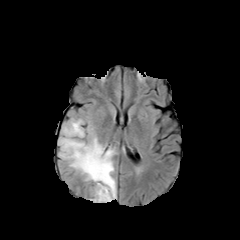
FLAIR MRI.
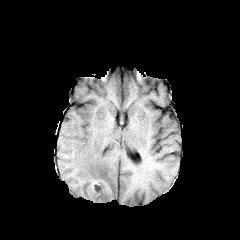
Same slice, T1-weighted MRI.
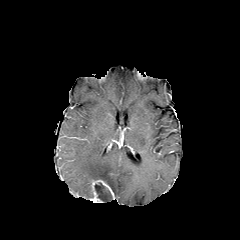
Same slice, post-contrast T1-weighted MRI.
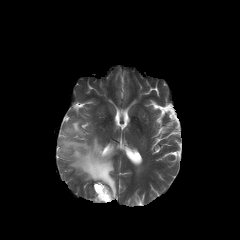
T2-weighted magnetic resonance.
240x240
edema: (58,119,116,198) | non-enhancing tumor core: (95,173,108,181), (92,180,111,200)